512x512 px; CT slice 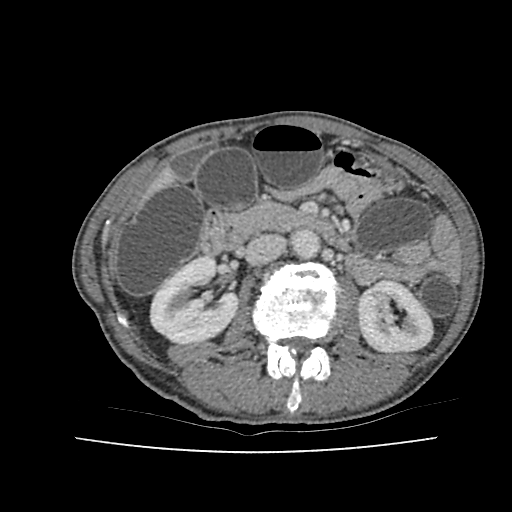
Kidney: <box>359,281,432,351</box>, <box>151,257,237,343</box>.